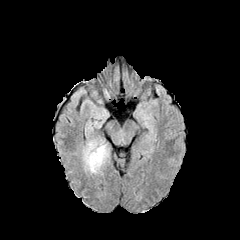
FLAIR MR.
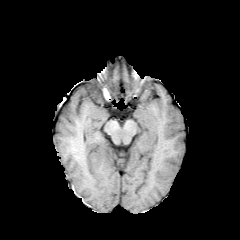
T1-weighted MRI of the same slice.
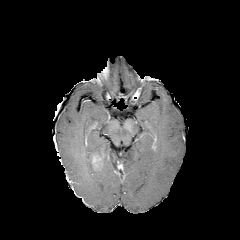
Post-contrast T1-weighted MRI.
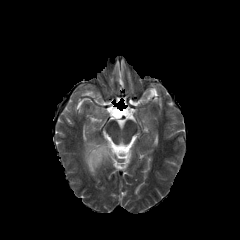
Same slice, T2-weighted MR.
Annotated regions:
• edema: 81,139,110,174
• enhancing tumor: 91,152,104,170